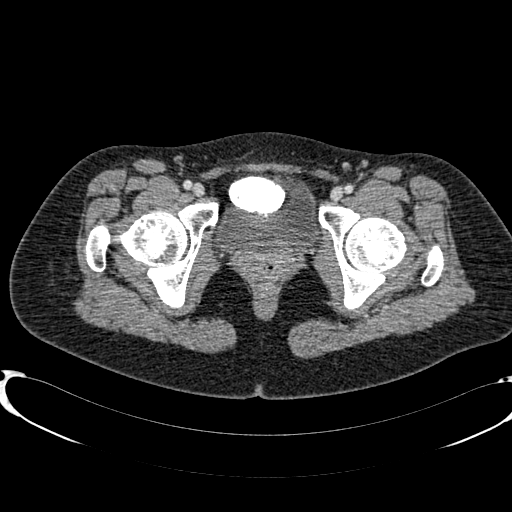 512x512, CT, Pelvis

urinary_bladder:
  - (216, 181, 322, 256)